Brain
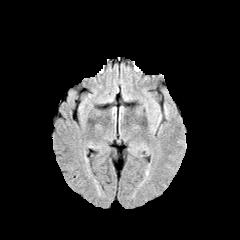
FLAIR MR.
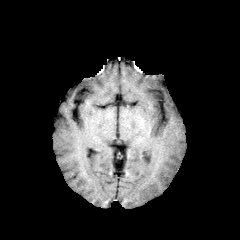
T1-weighted MR.
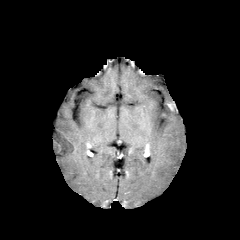
Same slice, post-contrast T1-weighted MR.
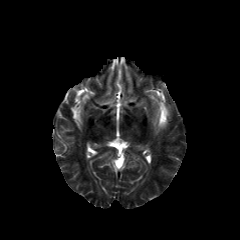
T2-weighted MRI.
• edema: left=149, top=104, right=176, bottom=128